Image size 240x240, Head, Slice 52 of 155
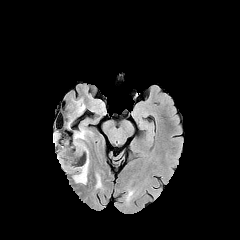
FLAIR magnetic resonance.
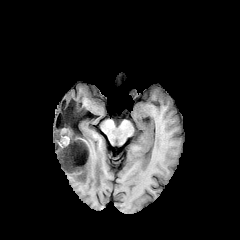
T1-weighted MRI.
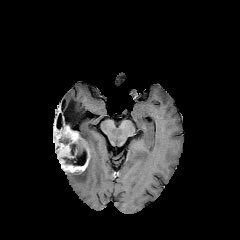
Post-contrast T1-weighted MRI of the same slice.
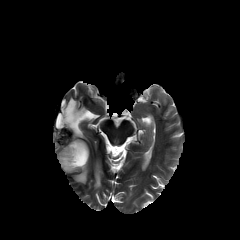
T2-weighted magnetic resonance of the same slice.
Enhancing tumor: l=58, t=143, r=89, b=171; l=64, t=125, r=85, b=148; l=53, t=124, r=60, b=145.
Edema: l=94, t=164, r=101, b=187; l=72, t=159, r=90, b=184; l=66, t=98, r=90, b=141.
Non-enhancing tumor core: l=56, t=127, r=87, b=166; l=66, t=104, r=75, b=121.